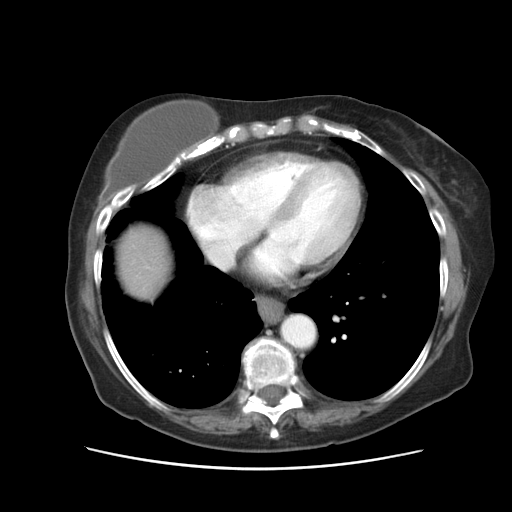
512x512; CT image
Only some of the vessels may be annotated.
Hepatic vessel — bbox(224, 259, 233, 265); bbox(239, 236, 250, 247); bbox(208, 240, 217, 259).